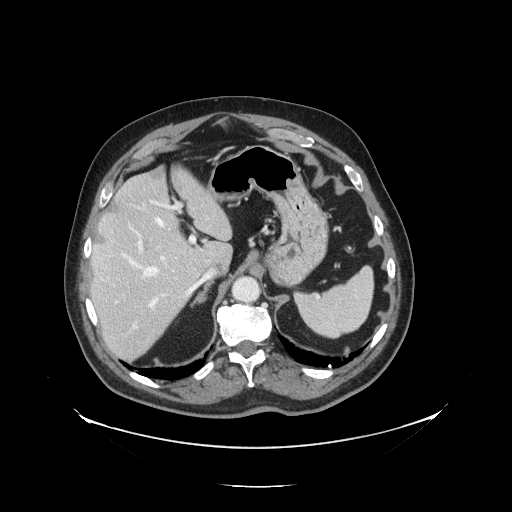 Computed tomography; Abdomen
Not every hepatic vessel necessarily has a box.
Segmented structures:
- hepatic vessel: [161,257,164,259], [206,243,209,246], [139,204,145,209], [132,323,137,329], [130,225,142,251], [150,200,174,209], [207,217,208,219], [184,270,216,297], [161,294,165,296], [148,298,158,309], [155,218,164,226], [122,253,158,276]
- liver tumor: [150,166,164,179]